Abdomen; CT image; 512x512 px; Slice 387 of 696; Field of view 339x339 mm
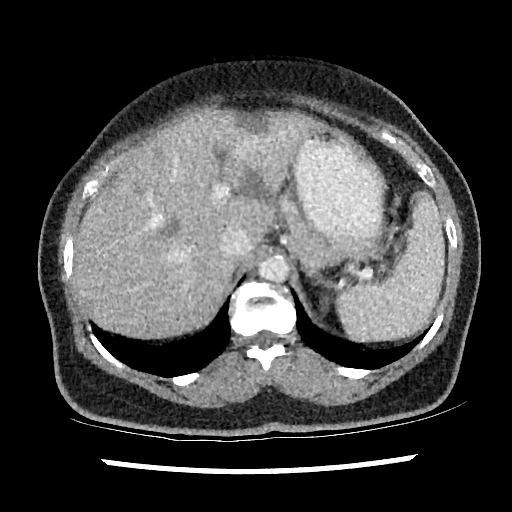 liver:
  - [72, 112, 318, 338]
liver_lesion:
  - [161, 218, 178, 235]
  - [235, 112, 268, 132]
  - [234, 165, 273, 204]